FLAIR MRI.
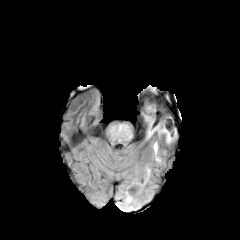
T1-weighted MR.
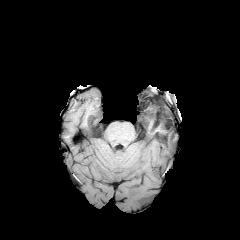
Post-contrast T1-weighted MR.
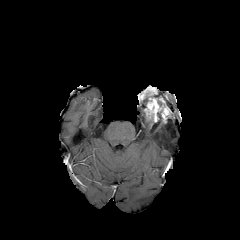
T2-weighted MRI.
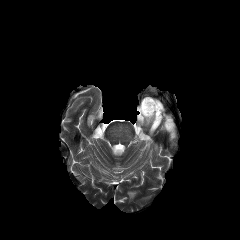
Head; Image size 240x240
The enhancing tumor is located at 143:101:161:120. 2 edema regions are located at 160:126:174:143, 153:143:160:161. The non-enhancing tumor core lies within 156:107:165:121.